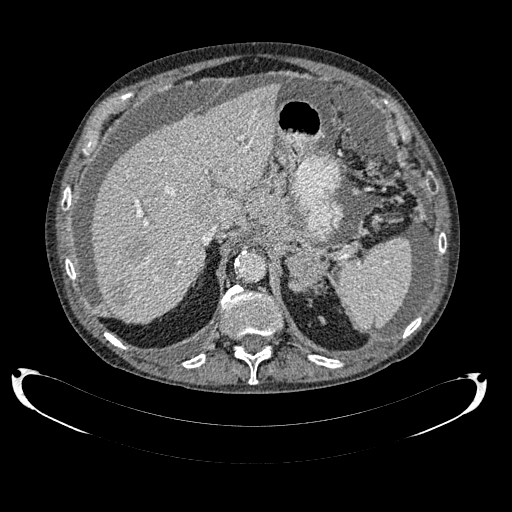 CT slice
Findings:
• liver: <box>92,82,279,322</box>
• liver lesion: <box>110,284,127,304</box>, <box>167,259,174,267</box>, <box>192,194,208,218</box>, <box>123,238,148,264</box>